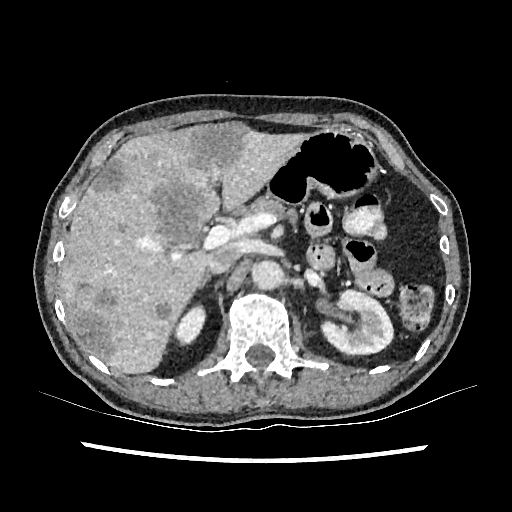

CT slice; Image size 512x512; Liver
Kidney: (left=177, top=308, right=204, bottom=342), (left=323, top=290, right=394, bottom=358).
Liver: (left=62, top=130, right=306, bottom=372).
Liver lesion: (left=72, top=312, right=114, bottom=355), (left=95, top=290, right=117, bottom=308), (left=156, top=302, right=171, bottom=319), (left=148, top=152, right=157, bottom=159), (left=94, top=158, right=125, bottom=191), (left=118, top=224, right=123, bottom=232), (left=78, top=282, right=89, bottom=292), (left=153, top=183, right=200, bottom=245), (left=64, top=254, right=74, bottom=266), (left=180, top=123, right=249, bottom=169).